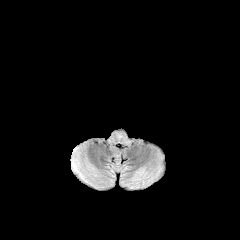
FLAIR MR.
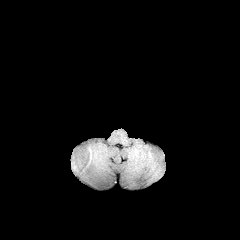
T1-weighted MR image.
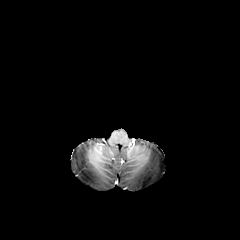
Same slice, post-contrast T1-weighted MR image.
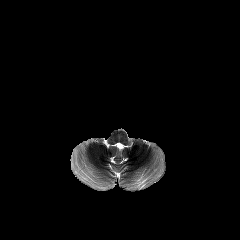
T2-weighted MR.
Head | 240x240 px
{"edema": ["region(136, 174, 148, 184)", "region(75, 154, 107, 187)"]}